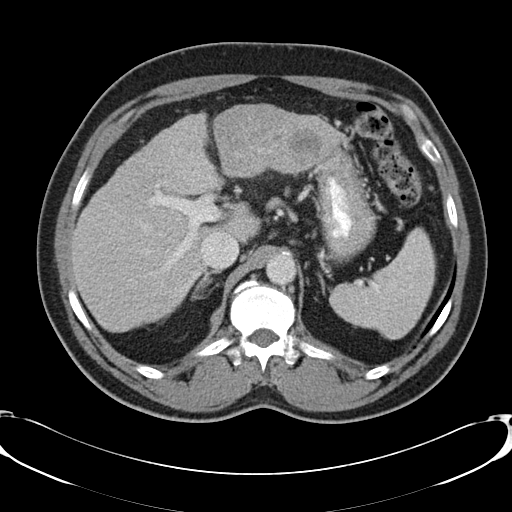

CT scan slice

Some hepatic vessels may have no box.
The liver tumor is bounded by left=291, top=130, right=322, bottom=153. 6 hepatic vessel regions are bounded by left=140, top=220, right=151, bottom=230; left=202, top=238, right=207, bottom=244; left=149, top=191, right=218, bottom=270; left=202, top=183, right=205, bottom=185; left=141, top=249, right=149, bottom=253; left=149, top=272, right=155, bottom=275.